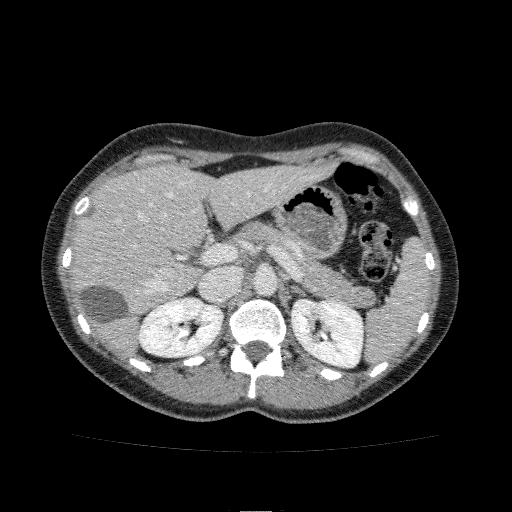

Liver; 512x512 px; CT
The liver lies within x1=72, y1=163, x2=333, y2=355. 2 kidney regions appear at x1=292, y1=300, x2=362, y2=367; x1=139, y1=298, x2=222, y2=356.